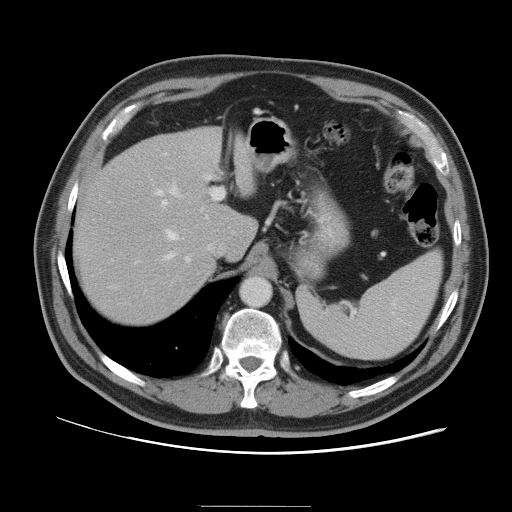 Abdomen, CT scan slice

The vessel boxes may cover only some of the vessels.
hepatic_vessel:
  - x1=165, y1=251, x2=175, y2=258
  - x1=162, y1=200, x2=166, y2=206
  - x1=114, y1=286, x2=117, y2=288
  - x1=165, y1=230, x2=182, y2=239
  - x1=200, y1=208, x2=202, y2=210
  - x1=135, y1=261, x2=139, y2=262
  - x1=204, y1=173, x2=208, y2=178
  - x1=205, y1=216, x2=208, y2=218
  - x1=155, y1=189, x2=162, y2=194
  - x1=164, y1=153, x2=166, y2=154
  - x1=208, y1=245, x2=208, y2=248
  - x1=170, y1=182, x2=181, y2=198
  - x1=185, y1=257, x2=190, y2=261
  - x1=232, y1=232, x2=234, y2=233